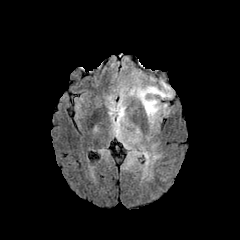
FLAIR MR.
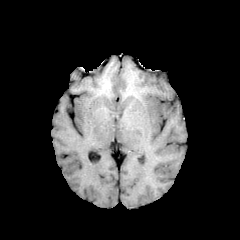
Same slice, T1-weighted MR image.
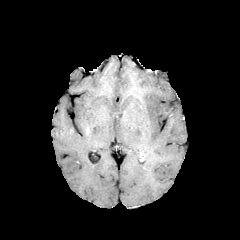
Post-contrast T1-weighted MR image.
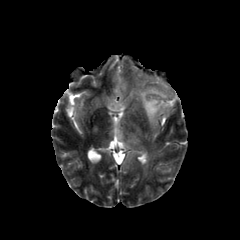
Same slice, T2-weighted magnetic resonance.
Brain
edema: left=114, top=106, right=125, bottom=117; left=139, top=76, right=172, bottom=125; left=129, top=88, right=138, bottom=97 | non-enhancing tumor core: left=136, top=88, right=146, bottom=101